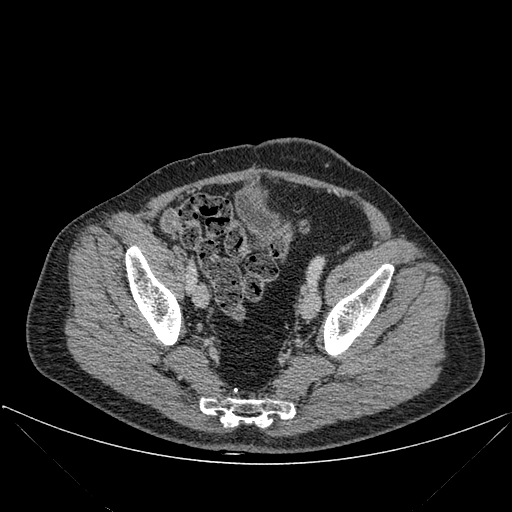
CT scan slice

3 bone regions are bounded by <bbox>200, 398, 295, 428</bbox>, <bbox>324, 264, 393, 355</bbox>, <bbox>126, 246, 180, 344</bbox>.